512x512 px, Field of view 440x440 mm, Slice 78/103, CT image
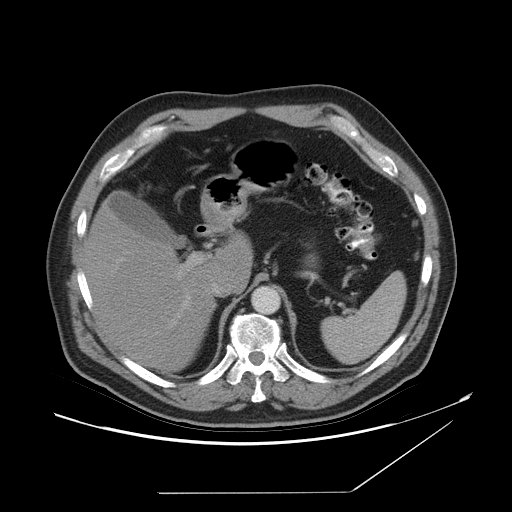

<segmentation>
  <spleen>[322,273,406,363]</spleen>
</segmentation>